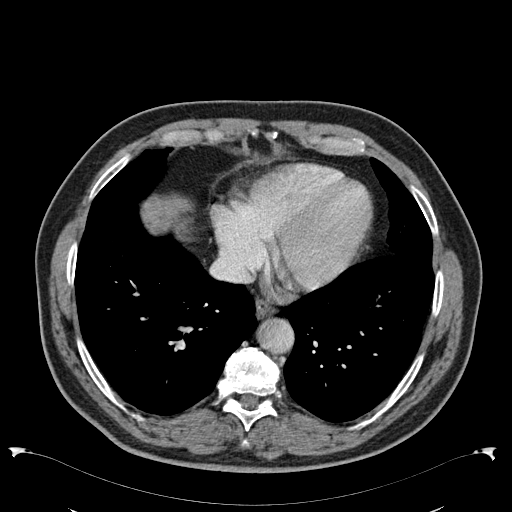 Computed tomography.

liver: region(144, 202, 175, 228)